Field of view 330 mm wide, 1.50 mm slice spacing; Slice 102/134; CT scan slice; Abdomen 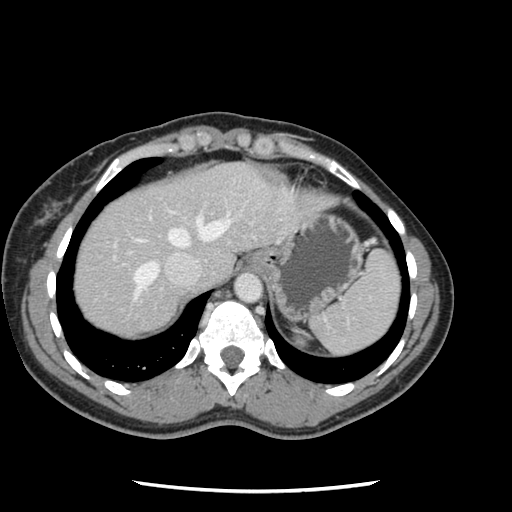 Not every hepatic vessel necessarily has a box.
4 hepatic vessel regions are bounded by rect(196, 217, 229, 240); rect(133, 262, 157, 298); rect(138, 240, 141, 240); rect(168, 228, 188, 246).